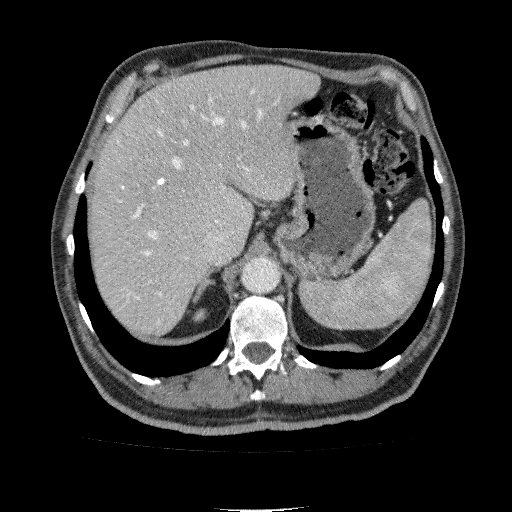

Computed tomography; Abdomen
The liver lesion lies within [274, 165, 287, 176]. The liver lies within [91, 65, 320, 336].